Slice 208/733, 512x512, CT

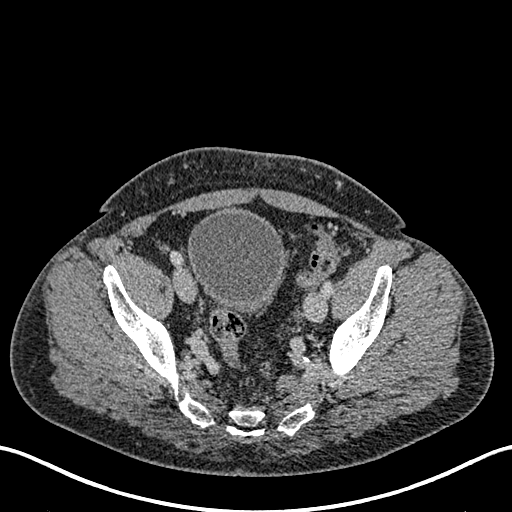
The urinary bladder lies within [x1=188, y1=212, x2=288, y2=315].